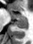 33x44, MRI slice, Medial temporal lobe
Segmented structures:
- anterior hippocampus: rect(11, 14, 26, 19)
- posterior hippocampus: rect(15, 20, 26, 29)